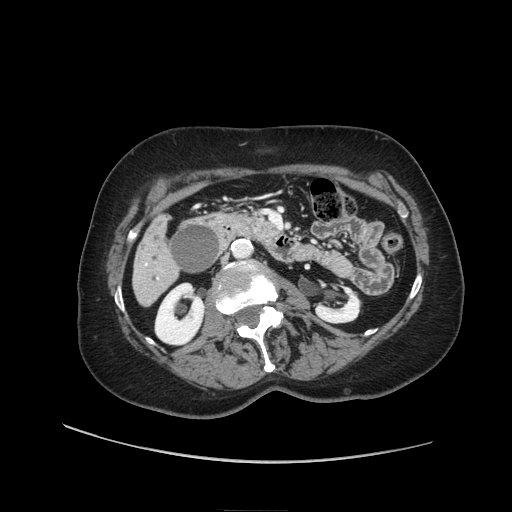 CT; Abdomen; 512x512
Pancreas at box=[230, 215, 269, 235].
Pancreatic tumor at box=[257, 224, 277, 242].